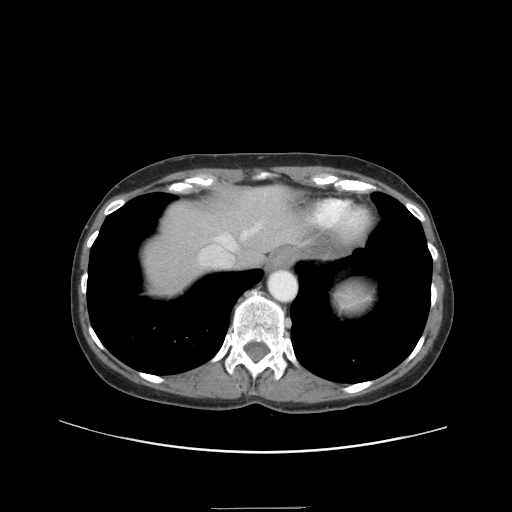 CT scan slice, Liver
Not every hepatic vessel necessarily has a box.
2 hepatic vessel regions are bounded by bbox=[242, 223, 260, 237]; bbox=[217, 235, 235, 249].